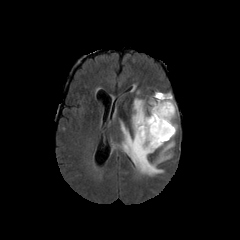
FLAIR magnetic resonance.
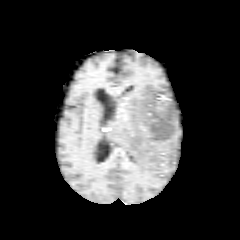
Same slice, T1-weighted magnetic resonance.
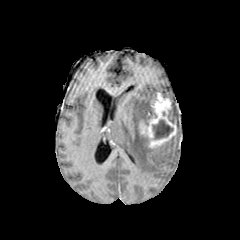
Post-contrast T1-weighted magnetic resonance.
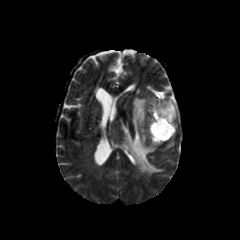
Same slice, T2-weighted MRI.
Enhancing tumor — region(139, 92, 176, 148).
Non-enhancing tumor core — region(153, 120, 173, 139).
Edema — region(120, 98, 163, 175); region(156, 141, 174, 163).